Abdomen; Slice 242 of 466; CT image
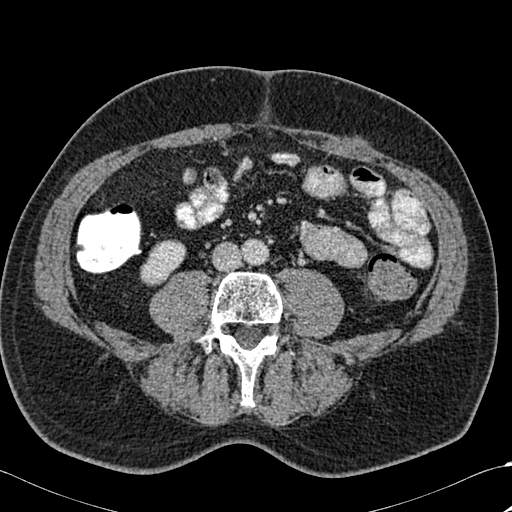
Annotated regions:
• bone: <bbox>198, 272, 282, 406</bbox>
• kidney: <bbox>142, 242, 184, 283</bbox>